CT image. Thorax.
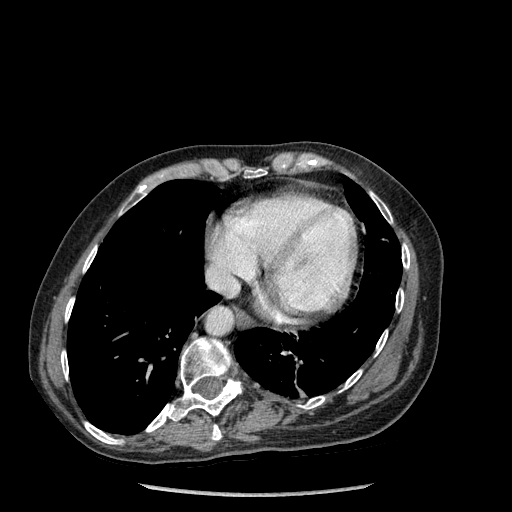 2 lung regions are located at 234 177 401 398, 67 179 222 434. 14 bone regions appear at 374 330 387 356, 339 370 362 392, 244 168 267 177, 402 243 410 268, 211 424 221 440, 82 245 97 272, 298 396 325 409, 119 184 146 214, 84 422 123 444, 395 288 404 312, 64 297 74 321, 61 350 68 379, 146 337 241 432, 369 191 392 223.